FLAIR MR image.
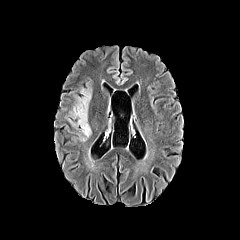
T1-weighted MR image.
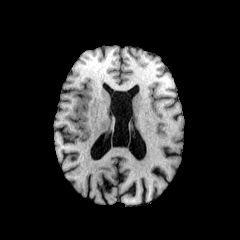
Post-contrast T1-weighted magnetic resonance.
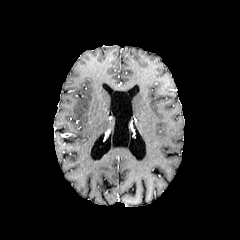
T2-weighted MR image.
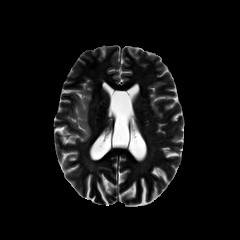
Head
The edema lies within (65, 87, 92, 142).